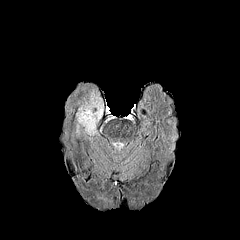
FLAIR MRI.
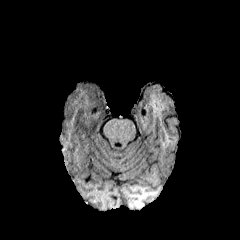
T1-weighted MR image.
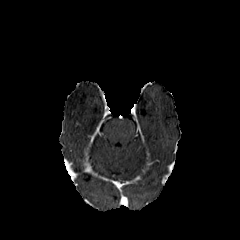
Same slice, post-contrast T1-weighted MRI.
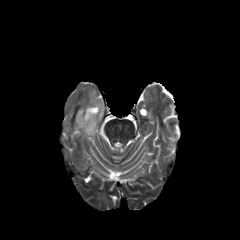
T2-weighted magnetic resonance of the same slice.
edema:
  - left=77, top=104, right=103, bottom=134